Slice 93 of 155. 240x240 px.
FLAIR magnetic resonance.
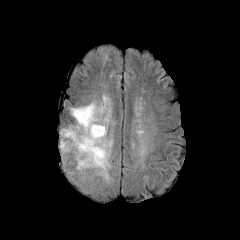
T1-weighted MR image.
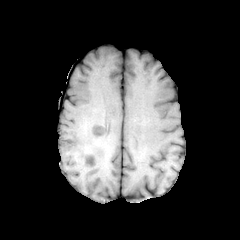
Post-contrast T1-weighted magnetic resonance.
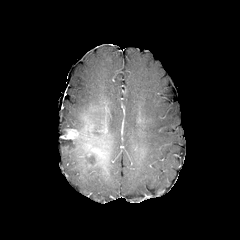
T2-weighted magnetic resonance.
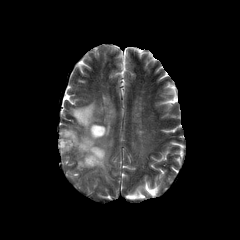
The enhancing tumor appears at left=64, top=130, right=77, bottom=139. 2 non-enhancing tumor core regions are located at left=61, top=125, right=107, bottom=166; left=84, top=116, right=94, bottom=132. The edema lies within left=59, top=88, right=113, bottom=181.